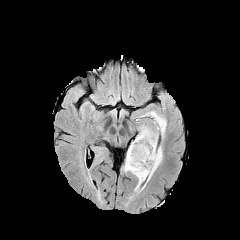
FLAIR MR.
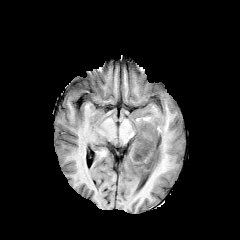
T1-weighted MR image of the same slice.
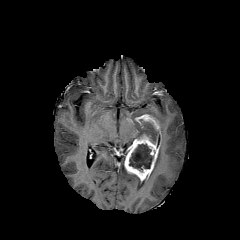
Post-contrast T1-weighted MR image of the same slice.
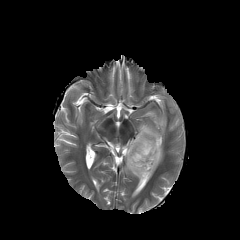
Same slice, T2-weighted MR.
240x240
enhancing tumor: bbox(137, 114, 159, 128); bbox(124, 136, 159, 181) | edema: bbox(134, 144, 162, 194); bbox(136, 110, 166, 139) | non-enhancing tumor core: bbox(146, 135, 159, 148); bbox(129, 143, 155, 172)